Slice index 64; 240x240
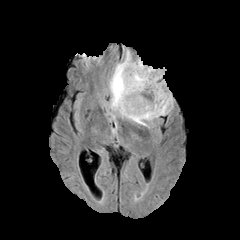
FLAIR magnetic resonance.
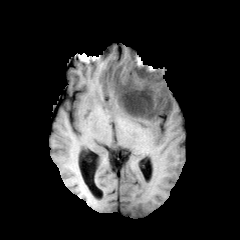
T1-weighted MR image.
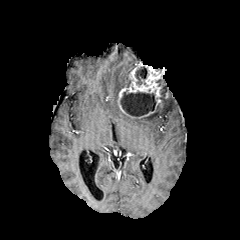
Post-contrast T1-weighted MRI.
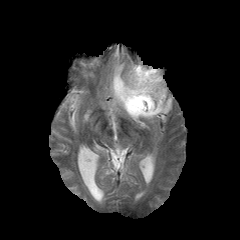
T2-weighted MRI.
enhancing tumor: (116,62,163,118) | non-enhancing tumor core: (160,86,166,105), (135,67,147,84), (121,92,156,114) | edema: (126,94,172,126), (108,50,135,115)